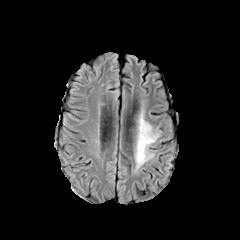
FLAIR MRI.
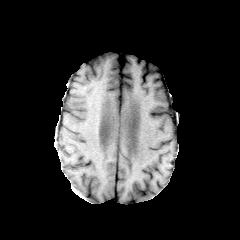
T1-weighted MRI.
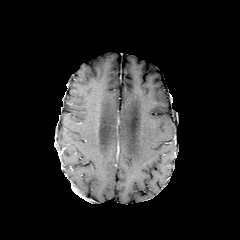
Post-contrast T1-weighted MR of the same slice.
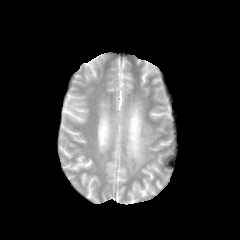
T2-weighted magnetic resonance of the same slice.
240x240
<segmentation>
  <edema>x1=132 y1=113 x2=160 y2=169</edema>
</segmentation>